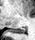

Image size 35x40. Hippocampus. MRI slice.

Segmented structures:
- posterior hippocampus: rect(10, 27, 25, 33)